CT.

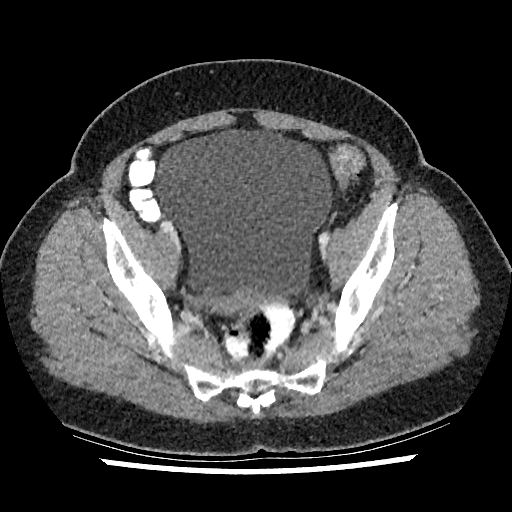 The urinary bladder is located at (left=155, top=127, right=332, bottom=306).